Brain, 240x240 px, Field of view 240x240 mm, Slice 60 of 155
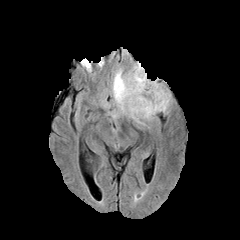
FLAIR magnetic resonance.
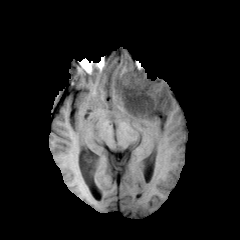
T1-weighted magnetic resonance.
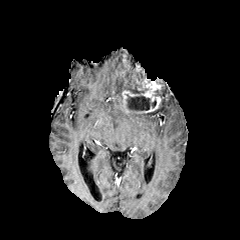
Post-contrast T1-weighted MR.
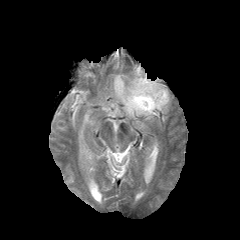
T2-weighted MRI.
Edema: rect(109, 63, 134, 109); rect(127, 85, 170, 123).
Enhancing tumor: rect(122, 67, 167, 113).
Non-enhancing tumor core: rect(155, 88, 165, 96); rect(127, 96, 156, 111); rect(132, 81, 143, 93).